Computed tomography; Slice index 554; Field of view 400 mm wide, 0.80 mm slice spacing

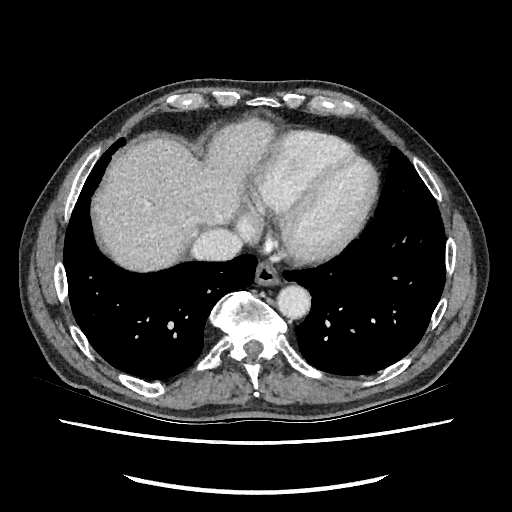
The liver appears at [x1=97, y1=122, x2=270, y2=270].